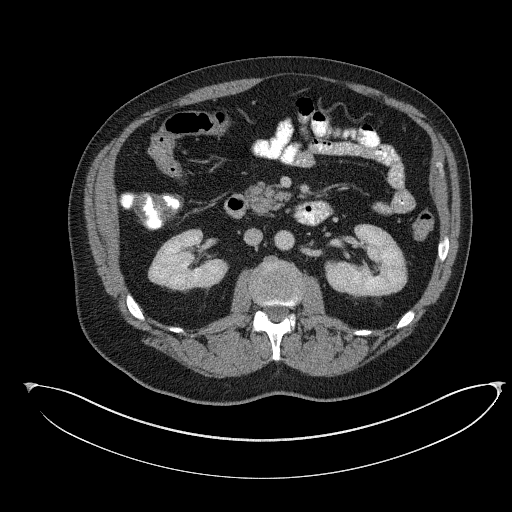

512x512 px; Computed tomography
<segmentation>
  <pancreas>248:185:289:212</pancreas>
</segmentation>